Head, Slice 85 of 155
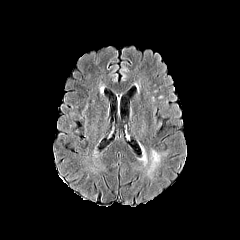
FLAIR MRI.
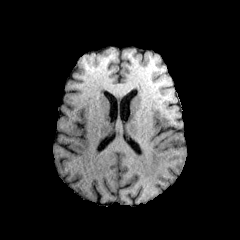
Same slice, T1-weighted MRI.
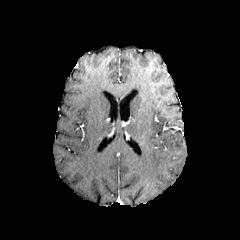
Post-contrast T1-weighted MR image.
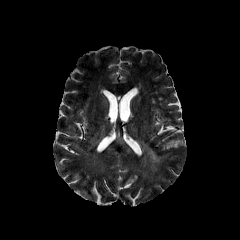
T2-weighted magnetic resonance.
<segmentation>
  <edema>[151, 150, 159, 168]</edema>
</segmentation>